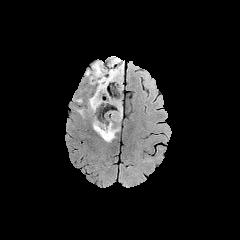
FLAIR MR image.
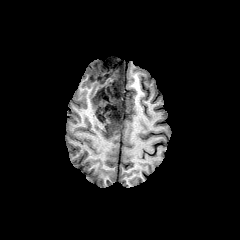
T1-weighted MR image.
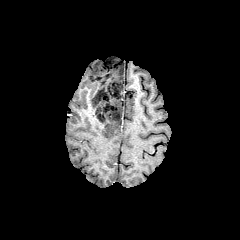
Post-contrast T1-weighted magnetic resonance of the same slice.
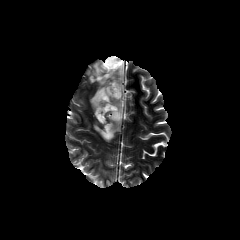
T2-weighted MR.
240x240.
Non-enhancing tumor core: bounding box [x1=96, y1=88, x2=105, y2=107], [x1=97, y1=59, x2=123, y2=93], [x1=111, y1=108, x2=121, y2=119].
Edema: bounding box [x1=86, y1=61, x2=121, y2=111], [x1=93, y1=109, x2=122, y2=142].